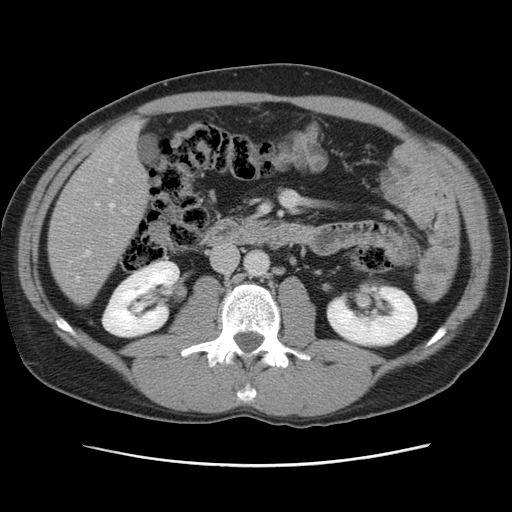 CT slice | 512x512 px | Abdomen
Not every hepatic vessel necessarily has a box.
8 hepatic vessel regions are bounded by left=76, top=277, right=79, bottom=281; left=72, top=218, right=74, bottom=220; left=124, top=210, right=125, bottom=213; left=135, top=125, right=138, bottom=129; left=84, top=251, right=90, bottom=256; left=95, top=203, right=98, bottom=205; left=109, top=179, right=111, bottom=182; left=110, top=203, right=114, bottom=211.